Slice 557/605, Image width 434 mm, Computed tomography 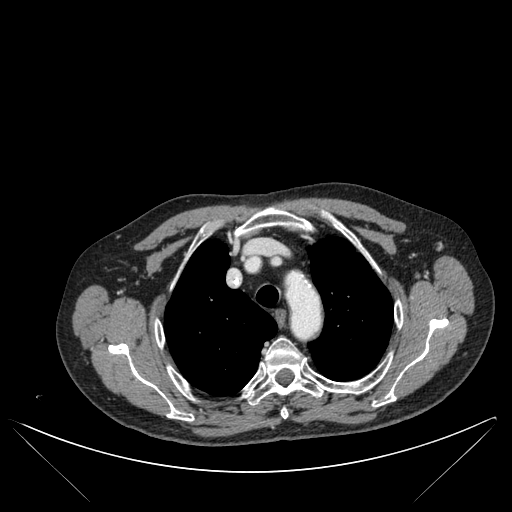
lung:
  - <bbox>164, 240, 278, 396</bbox>
  - <bbox>307, 237, 393, 380</bbox>
bone:
  - <bbox>242, 338, 392, 404</bbox>
  - <bbox>372, 318, 448, 406</bbox>
  - <bbox>234, 207, 312, 237</bbox>
  - <bbox>154, 319, 164, 347</bbox>
  - <bbox>281, 408, 287, 418</bbox>
  - <bbox>167, 366, 193, 399</bbox>
  - <bbox>322, 210, 367, 257</bbox>
  - <bbox>108, 343, 193, 420</bbox>
  - <bbox>394, 300, 402, 327</bbox>